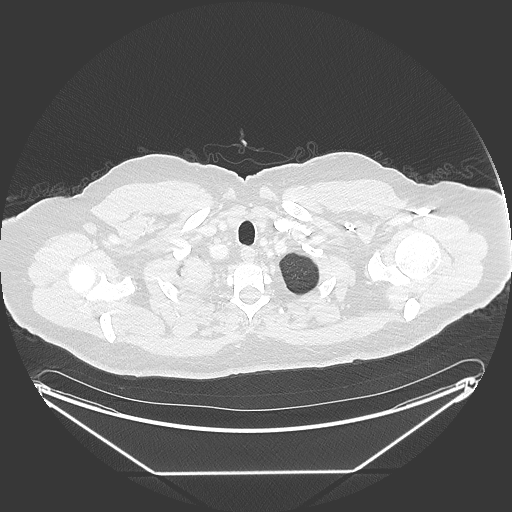

Chest. Computed tomography.
{
  "lung_tumor": [
    "left=177, top=254, right=212, bottom=284"
  ]
}